Field of view 240x240 mm, Image size 240x240
FLAIR MR image.
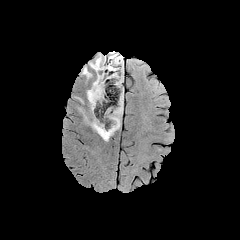
T1-weighted MRI.
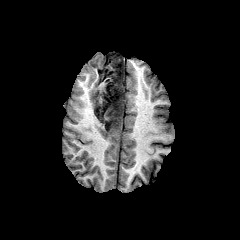
Post-contrast T1-weighted MR image.
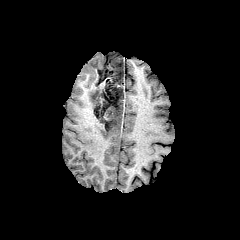
T2-weighted MRI.
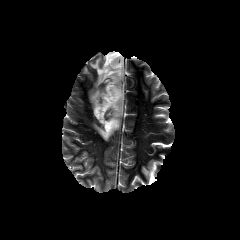
Edema: bounding box x1=91 y1=68 x2=123 y2=141, x1=87 y1=54 x2=105 y2=113.
Non-enhancing tumor core: bounding box x1=103 y1=116 x2=117 y2=132, x1=93 y1=54 x2=121 y2=110, x1=94 y1=98 x2=108 y2=120.